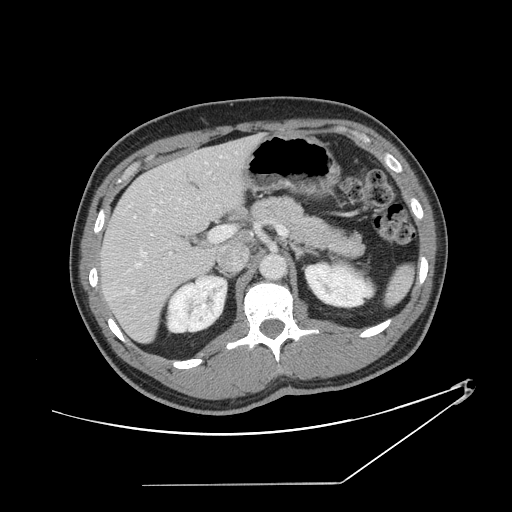

Image size 512x512, CT slice

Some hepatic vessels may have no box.
hepatic vessel: left=140, top=251, right=146, bottom=257; left=220, top=156, right=222, bottom=157; left=122, top=288, right=133, bottom=293; left=160, top=201, right=161, bottom=203; left=136, top=263, right=141, bottom=266; left=153, top=209, right=155, bottom=211; left=161, top=187, right=162, bottom=189; left=225, top=155, right=226, bottom=157; left=169, top=252, right=171, bottom=253; left=179, top=198, right=180, bottom=201